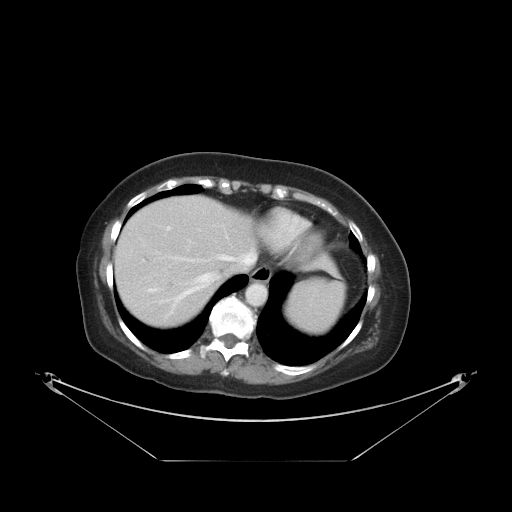 CT slice, Abdomen, Image size 512x512
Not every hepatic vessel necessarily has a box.
{
  "hepatic_vessel": [
    "left=150, top=289, right=154, bottom=291",
    "left=176, top=274, right=216, bottom=301",
    "left=213, top=250, right=257, bottom=271",
    "left=168, top=227, right=170, bottom=228"
  ]
}